MR; Hippocampus

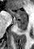
posterior hippocampus: (14, 20, 26, 31) | anterior hippocampus: (9, 10, 26, 20)